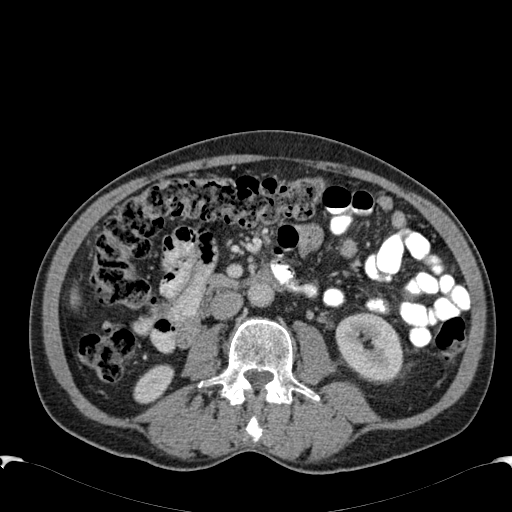

CT scan slice

2 kidney regions appear at (134,366,173,402), (333,313,402,380). The liver is located at (70,285,81,307).